FLAIR MRI.
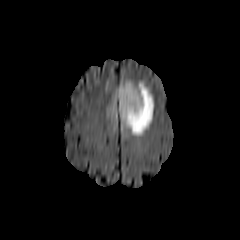
T1-weighted MR image.
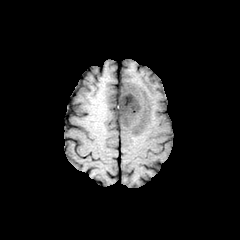
Post-contrast T1-weighted MR image.
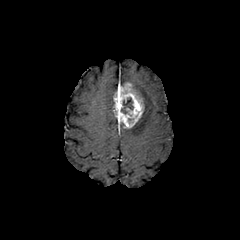
T2-weighted magnetic resonance.
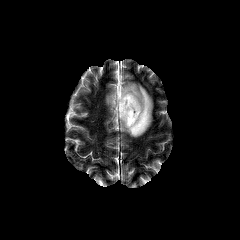
Non-enhancing tumor core: bounding box x1=123, y1=98, x2=133, y2=109.
Edema: bounding box x1=121, y1=78, x2=153, y2=136.
Enhancing tumor: bounding box x1=113, y1=82, x2=144, y2=128.